Head; Slice 109/155; Field of view 240 mm wide, 1.00 mm slice spacing
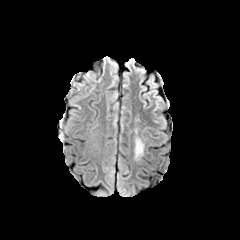
FLAIR MRI.
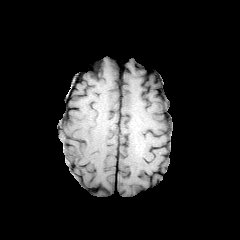
T1-weighted MR image.
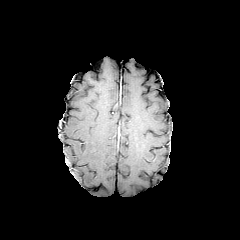
Post-contrast T1-weighted MR of the same slice.
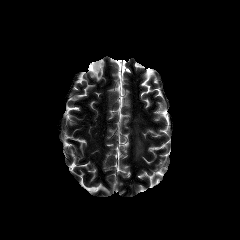
T2-weighted MRI.
Edema at box(135, 138, 143, 157).